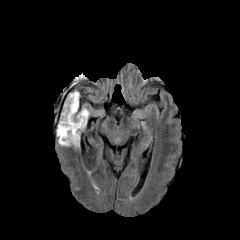
FLAIR MRI.
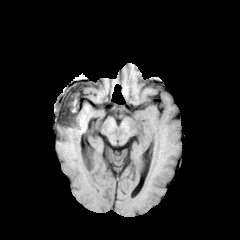
T1-weighted MR image.
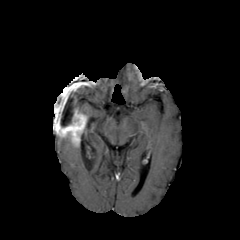
Same slice, post-contrast T1-weighted MR.
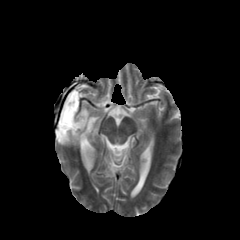
T2-weighted MR image.
Brain
2 non-enhancing tumor core regions are bounded by [x1=66, y1=76, x2=87, y2=87], [x1=54, y1=86, x2=87, y2=129]. 2 enhancing tumor regions are located at [x1=61, y1=82, x2=87, y2=114], [x1=55, y1=108, x2=87, y2=138]. 2 edema regions are located at [x1=78, y1=85, x2=90, y2=118], [x1=58, y1=120, x2=87, y2=144].